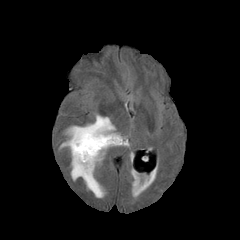
FLAIR MRI.
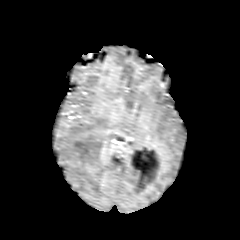
Same slice, T1-weighted MR image.
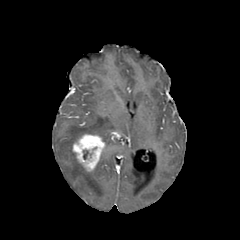
Post-contrast T1-weighted magnetic resonance.
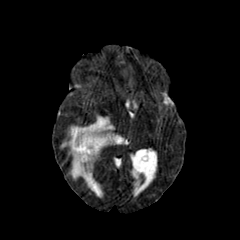
T2-weighted MR.
240x240.
2 edema regions are bounded by x1=70, y1=152, x2=103, y2=197; x1=60, y1=115, x2=128, y2=147. The enhancing tumor is at x1=69, y1=132, x2=106, y2=173.